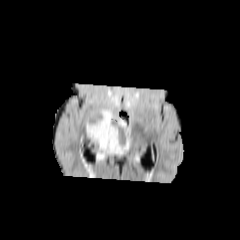
FLAIR MR.
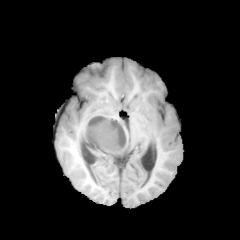
T1-weighted MR.
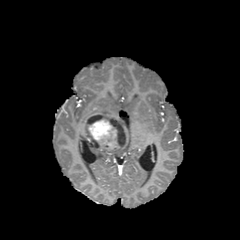
Post-contrast T1-weighted magnetic resonance.
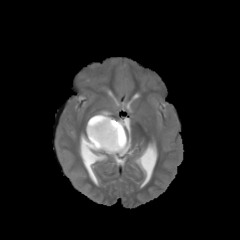
T2-weighted MRI.
Brain; Image size 240x240
The enhancing tumor is bounded by [x1=88, y1=119, x2=118, y2=150]. The edema is at [x1=108, y1=146, x2=129, y2=156]. The non-enhancing tumor core is located at [x1=82, y1=112, x2=129, y2=153].